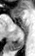
Image size 35x56; MRI

Posterior hippocampus: bounding box 12:26:26:50.